Slice 117/155
FLAIR MRI.
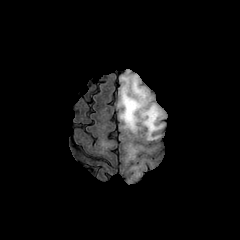
T1-weighted MR.
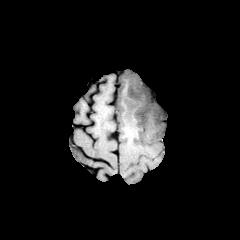
Post-contrast T1-weighted magnetic resonance.
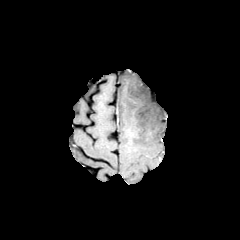
T2-weighted MRI.
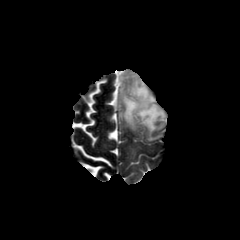
The non-enhancing tumor core is at (128, 87, 163, 124). The edema lies within (116, 69, 166, 141).